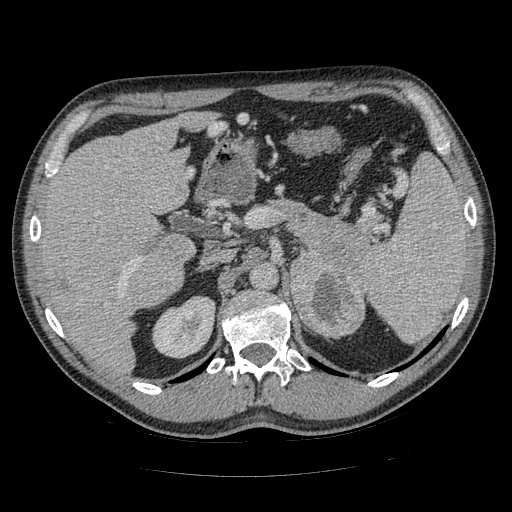
Computed tomography. 512x512 px. Abdomen.

pancreas:
  - x1=276, y1=201, x2=370, y2=290
pancreatic_tumor:
  - x1=291, y1=257, x2=364, y2=337